Head
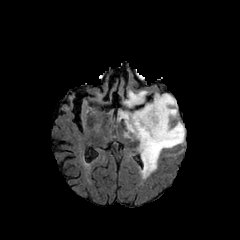
FLAIR MR image.
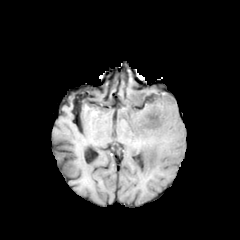
T1-weighted magnetic resonance.
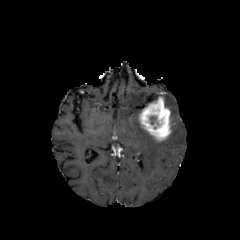
Post-contrast T1-weighted magnetic resonance.
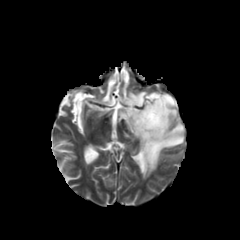
T2-weighted magnetic resonance.
<segmentation>
  <enhancing_tumor>bbox(138, 95, 172, 141)</enhancing_tumor>
  <edema>bbox(122, 89, 148, 108); bbox(116, 94, 184, 178)</edema>
</segmentation>